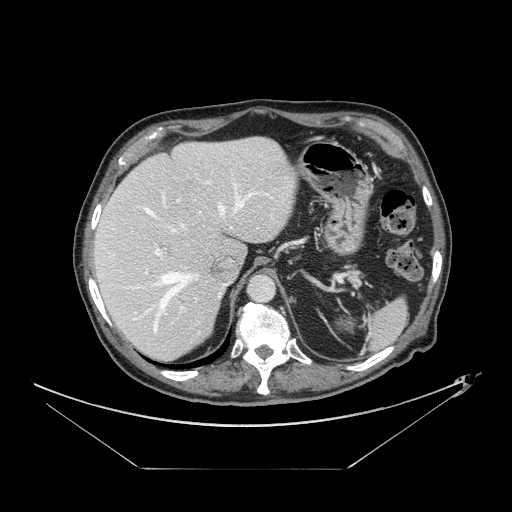 CT scan slice. Abdomen. Pancreas = 348,268,359,283.